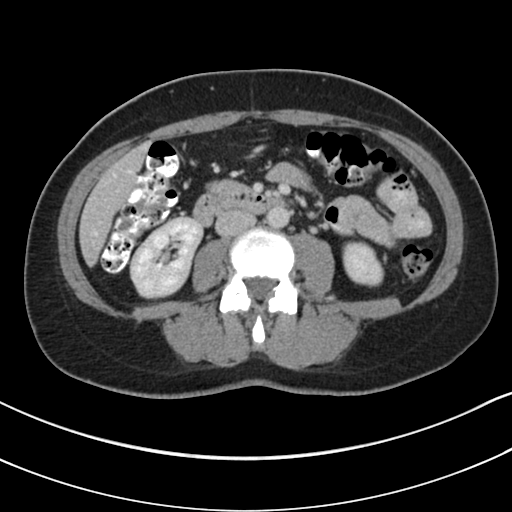

CT scan slice; 512x512

The pancreas is located at (207,181,239,195).